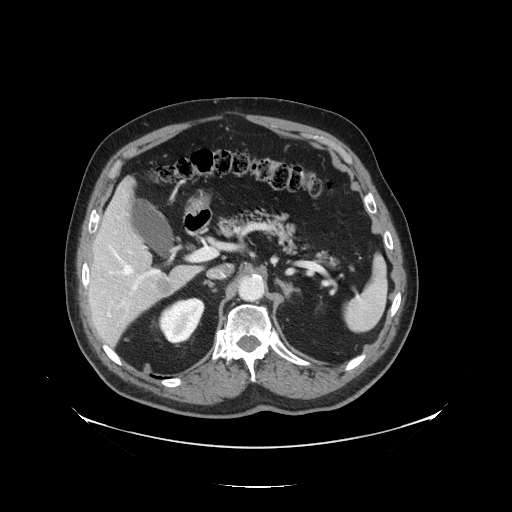
CT scan slice | Abdomen
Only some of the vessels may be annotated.
Findings:
* liver tumor: [157,279,172,294]
* hepatic vessel: [108,312,109,315], [133,281,139,289], [112,250,121,260], [129,252,131,253], [140,277,143,280], [146,270,159,275], [121,302,126,305], [122,262,133,274]